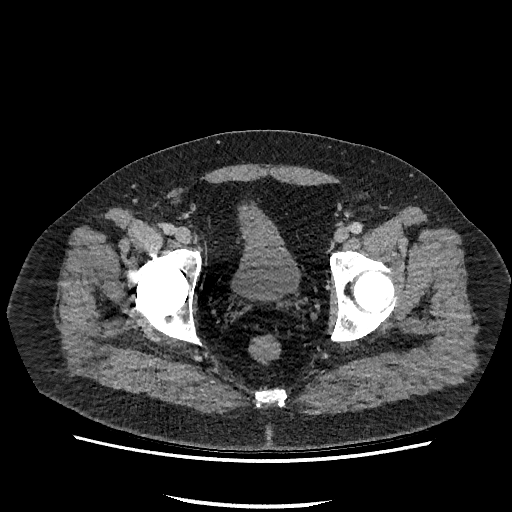

Computed tomography
The urinary bladder is located at bbox=[231, 201, 300, 302].